FLAIR magnetic resonance.
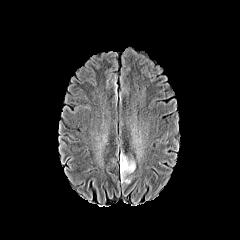
T1-weighted MRI.
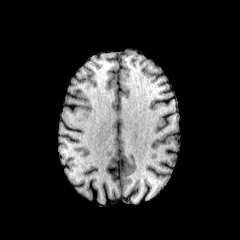
Post-contrast T1-weighted MR image.
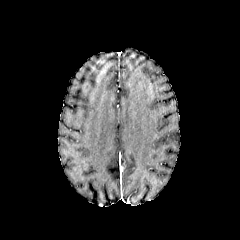
T2-weighted MR image.
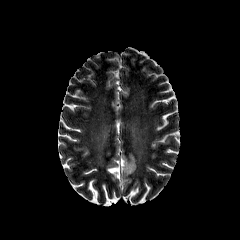
240x240.
Enhancing tumor: bounding box 119,156,125,171.
Edema: bounding box 120,155,135,183.